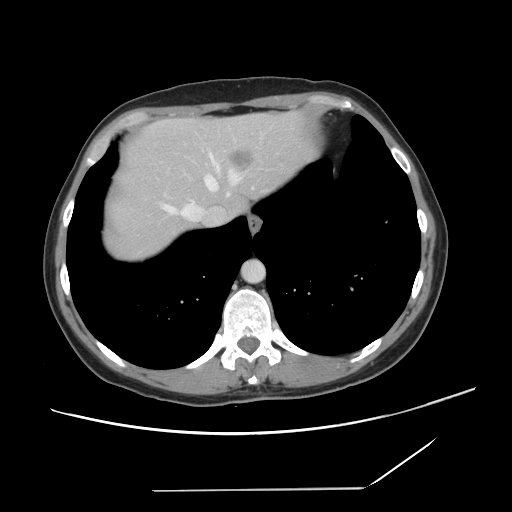 Liver | CT
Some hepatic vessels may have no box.
hepatic vessel: x1=210, y1=154, x2=218, y2=168; x1=204, y1=175, x2=217, y2=190; x1=162, y1=200, x2=201, y2=220; x1=227, y1=193, x2=229, y2=195; x1=252, y1=187, x2=253, y2=188; x1=229, y1=171, x2=240, y2=183 | liver tumor: x1=233, y1=153, x2=253, y2=170